Computed tomography | Slice 65 of 139

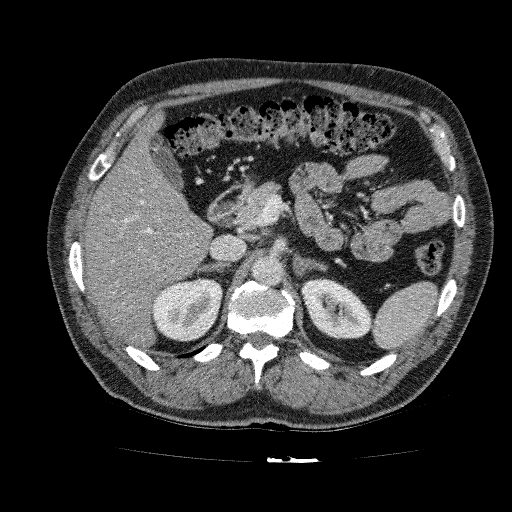
liver:
  - left=83, top=112, right=213, bottom=347
kidney:
  - left=152, top=279, right=221, bottom=340
  - left=302, top=280, right=370, bottom=337